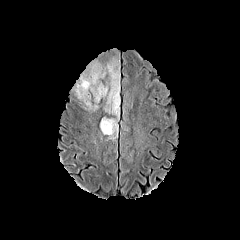
FLAIR MR.
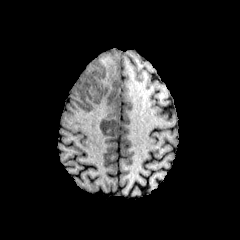
Same slice, T1-weighted MRI.
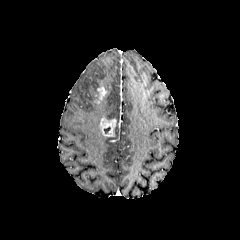
Same slice, post-contrast T1-weighted MR image.
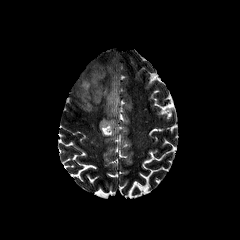
T2-weighted MRI.
Head, 240x240
Findings:
• enhancing tumor: 99 118 116 135, 97 86 106 104
• edema: 74 67 105 109, 105 65 120 139